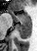 MR image | 37x51
posterior_hippocampus:
  - 15,22,30,38
anterior_hippocampus:
  - 10,10,30,21